FLAIR MR.
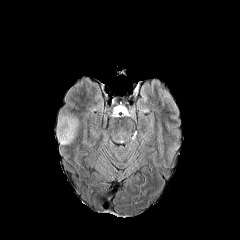
T1-weighted MR.
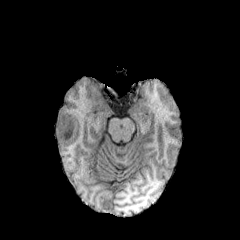
Post-contrast T1-weighted MRI.
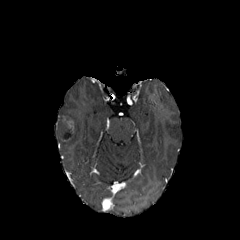
T2-weighted MR.
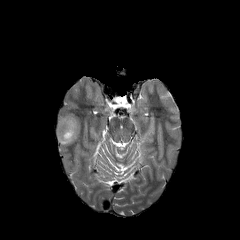
<segmentation>
  <enhancing_tumor>bbox=[66, 119, 74, 132]</enhancing_tumor>
  <non-enhancing_tumor_core>bbox=[57, 116, 74, 140]</non-enhancing_tumor_core>
  <edema>bbox=[69, 115, 79, 129]; bbox=[56, 130, 76, 144]</edema>
</segmentation>